FLAIR MR.
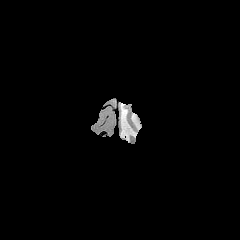
T1-weighted MRI.
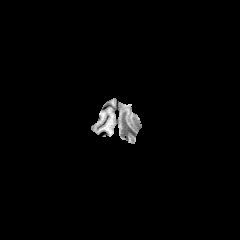
Post-contrast T1-weighted MR.
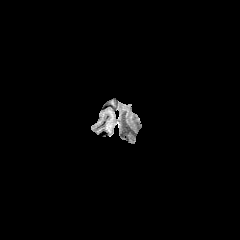
T2-weighted MR image.
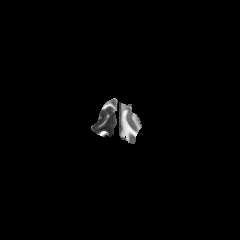
Brain
Edema = [x1=120, y1=104, x2=139, y2=141].